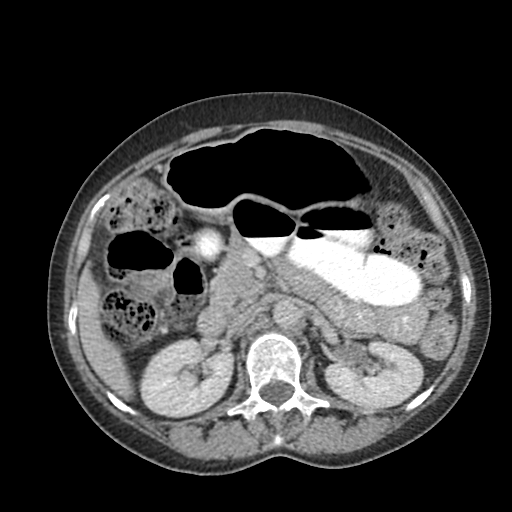

Image size 512x512. CT slice.
Annotated regions:
* colon tumor: bbox(126, 270, 170, 295)